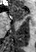

MR; Image size 36x52

Anterior hippocampus: bounding box [x1=11, y1=4, x2=27, y2=20].